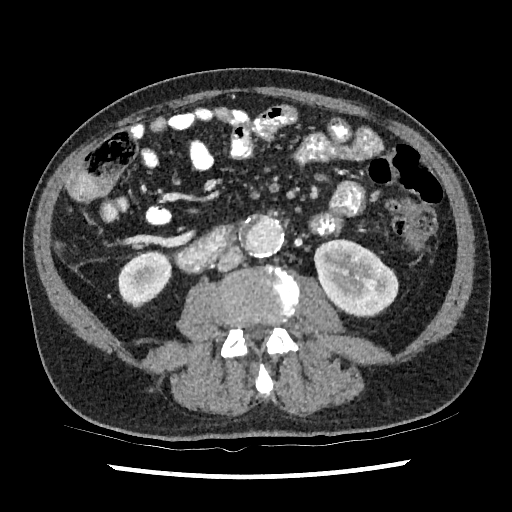
Computed tomography | Abdomen

2 kidney regions are located at x1=119 y1=252 x2=170 y2=306, x1=314 y1=240 x2=397 y2=315.